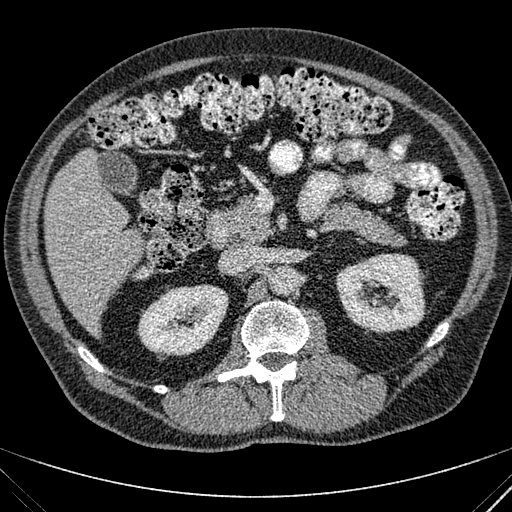
512x512, CT
Segmented structures:
- liver: (43, 149, 143, 336)
- kidney: (138, 285, 227, 354), (337, 254, 424, 331)